FLAIR magnetic resonance.
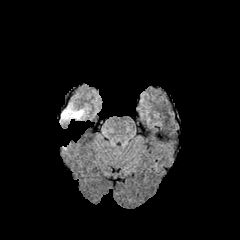
T1-weighted magnetic resonance.
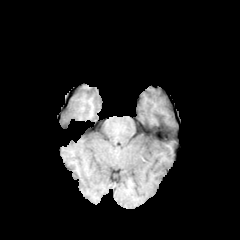
Post-contrast T1-weighted magnetic resonance.
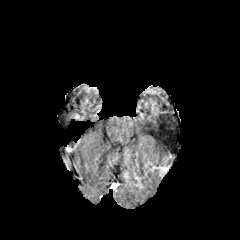
T2-weighted MR.
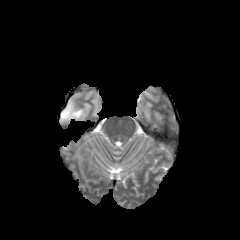
Brain
The non-enhancing tumor core is bounded by bbox(64, 105, 78, 116). The enhancing tumor is located at bbox(65, 139, 80, 152). The edema is located at bbox(60, 99, 89, 124).